Computed tomography 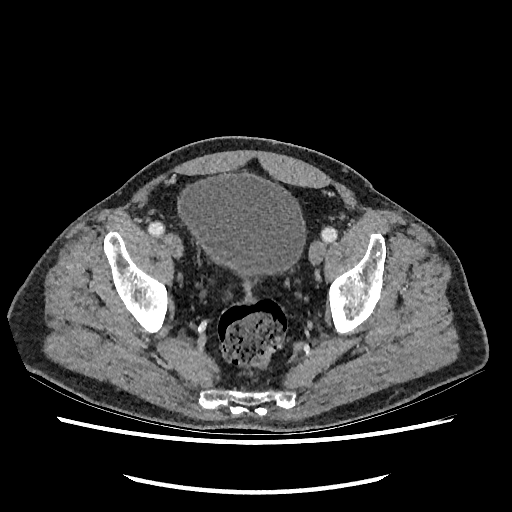

The urinary bladder is located at 180 172 305 278.